Brain
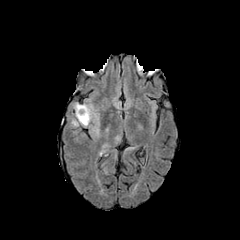
FLAIR MRI.
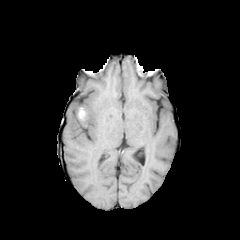
T1-weighted magnetic resonance of the same slice.
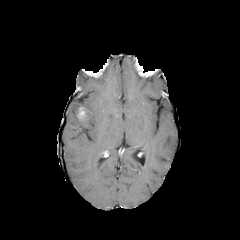
Post-contrast T1-weighted magnetic resonance.
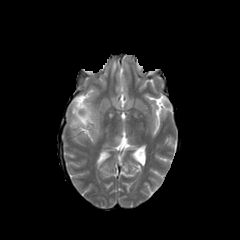
T2-weighted MR image.
Edema = {"x1": 70, "y1": 102, "x2": 93, "y2": 130}.
Non-enhancing tumor core = {"x1": 76, "y1": 106, "x2": 90, "y2": 121}.